CT scan slice. Image size 512x512. Slice 170 of 424.
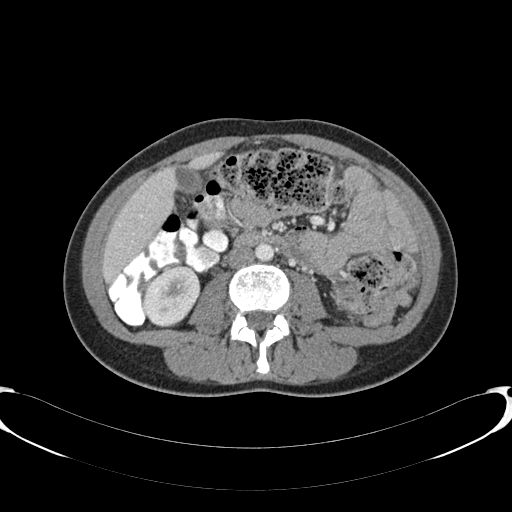 <segmentation>
  <liver>bbox=[102, 167, 176, 283]; bbox=[188, 151, 221, 169]</liver>
  <kidney>bbox=[141, 267, 198, 325]</kidney>
</segmentation>